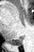
MR image
<segmentation>
  <posterior_hippocampus><bbox>8, 36, 22, 45</bbox></posterior_hippocampus>
</segmentation>